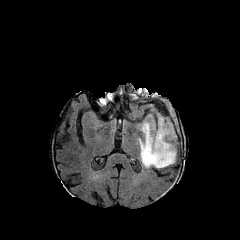
FLAIR MR.
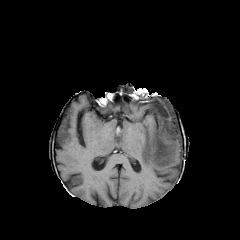
T1-weighted magnetic resonance.
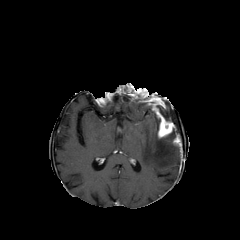
Same slice, post-contrast T1-weighted MR image.
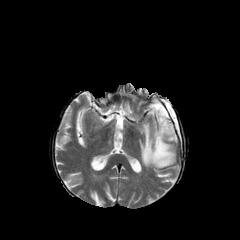
T2-weighted MRI of the same slice.
Enhancing tumor: bounding box region(151, 104, 173, 137).
Edema: bounding box region(138, 112, 179, 169).
Non-enhancing tumor core: bounding box region(147, 104, 156, 117); region(151, 94, 181, 151); region(154, 117, 159, 137).